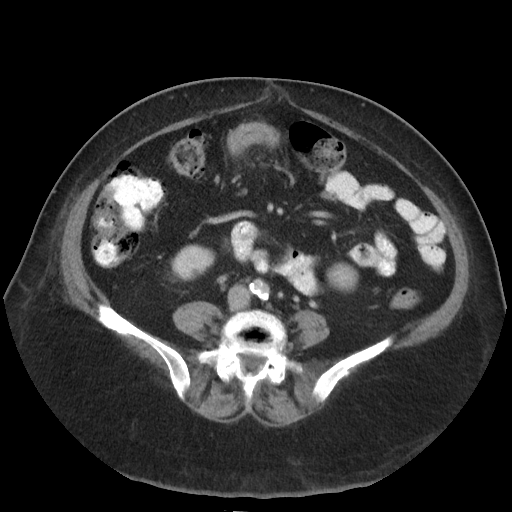
Computed tomography
Colon tumor: bounding box (x1=227, y1=122, x2=278, y2=154).